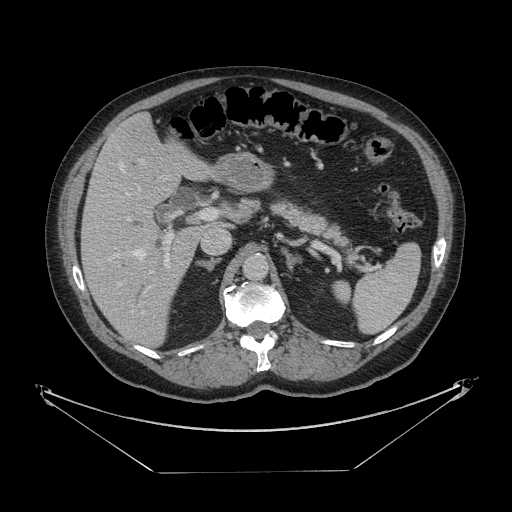
CT image; 512x512
The pancreas is at box(272, 201, 349, 249).